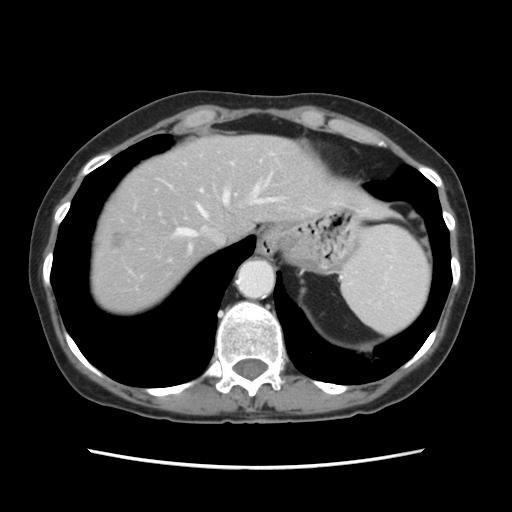 CT slice
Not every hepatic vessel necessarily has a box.
Annotated regions:
• liver tumor: left=112, top=233, right=128, bottom=246
• hepatic vessel: left=177, top=229, right=194, bottom=235; left=200, top=190, right=202, bottom=192; left=268, top=200, right=272, bottom=200; left=198, top=207, right=205, bottom=215; left=252, top=186, right=266, bottom=202; left=223, top=192, right=227, bottom=202